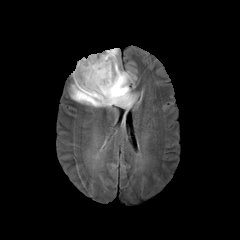
FLAIR magnetic resonance.
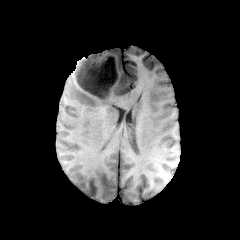
Same slice, T1-weighted MRI.
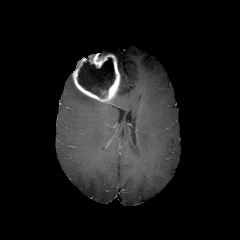
Post-contrast T1-weighted MR image.
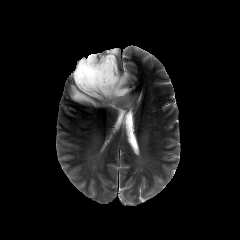
T2-weighted MR image of the same slice.
240x240 | Brain
Edema — (left=70, top=48, right=138, bottom=112).
Enhancing tumor — (left=72, top=53, right=120, bottom=104).
Non-enhancing tumor core — (left=77, top=57, right=115, bottom=98), (left=99, top=52, right=115, bottom=57).